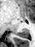

Medial temporal lobe, 35x47, MR

<segmentation>
  <posterior_hippocampus>[16, 29, 28, 37]</posterior_hippocampus>
</segmentation>